FLAIR MR.
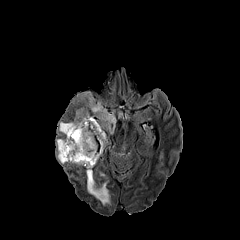
T1-weighted MR.
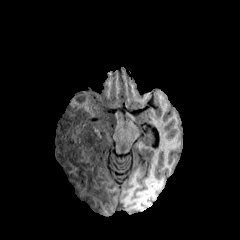
Post-contrast T1-weighted MR image.
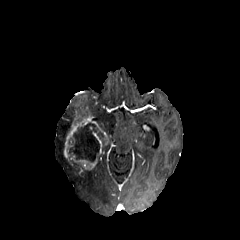
T2-weighted MRI.
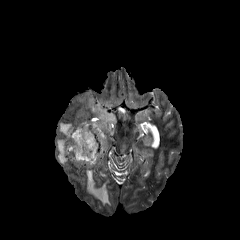
{"enhancing_tumor": ["(x1=63, y1=94, x2=109, y2=173)"], "edema": ["(x1=56, y1=119, x2=69, y2=135)", "(x1=55, y1=135, x2=68, y2=165)", "(x1=85, y1=170, x2=109, y2=205)", "(x1=84, y1=91, x2=116, y2=130)"], "non-enhancing_tumor_core": ["(x1=73, y1=122, x2=100, y2=161)", "(x1=61, y1=103, x2=77, y2=128)"]}